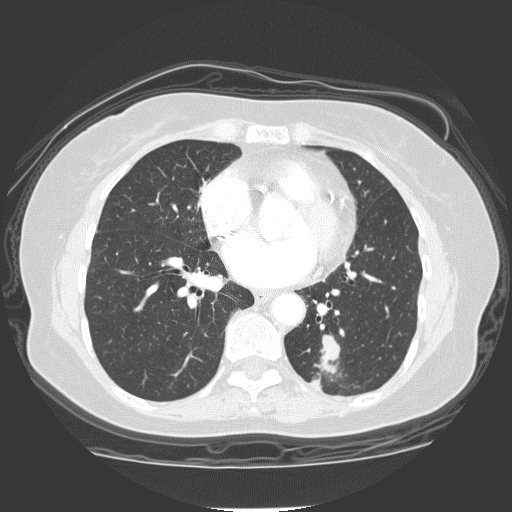
CT image

Lung tumor: bounding box [310, 335, 340, 391].